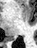

37x48, MRI
Posterior hippocampus: bounding box 8, 37, 15, 40.